CT slice. Abdomen. Image size 512x512.

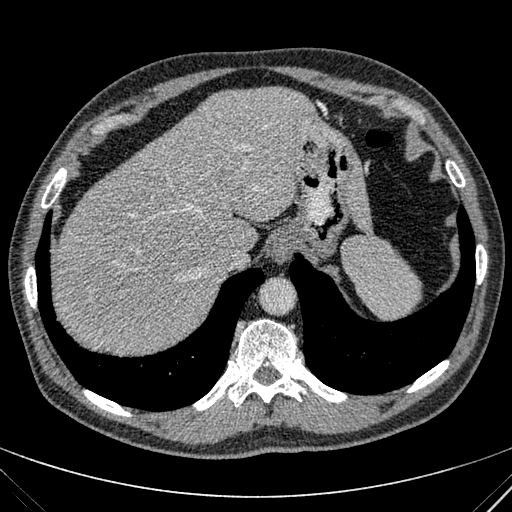 liver:
  - box(347, 161, 370, 233)
  - box(51, 87, 341, 353)